CT; Abdomen
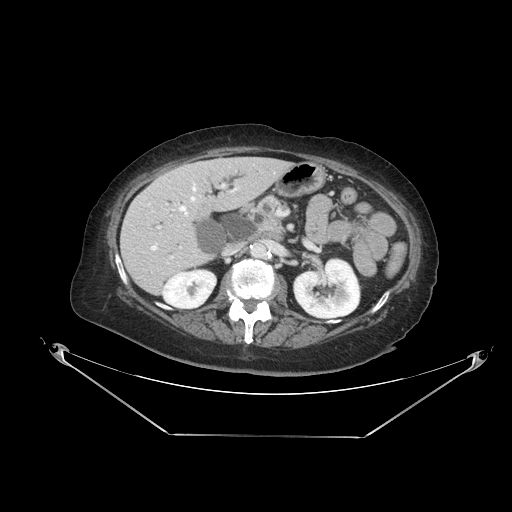 Pancreas: bounding box left=251, top=196, right=281, bottom=228.